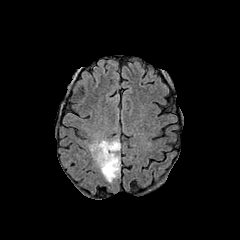
FLAIR MR.
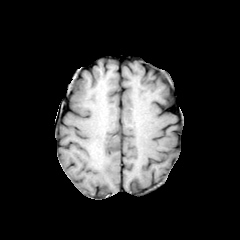
T1-weighted magnetic resonance.
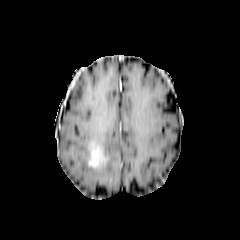
Post-contrast T1-weighted MR image of the same slice.
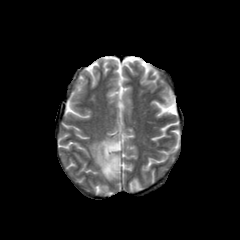
T2-weighted magnetic resonance.
Enhancing tumor: bounding box [91,144,105,165].
Edema: bounding box [88,133,121,183].
Non-enhancing tumor core: bounding box [96,144,107,166].